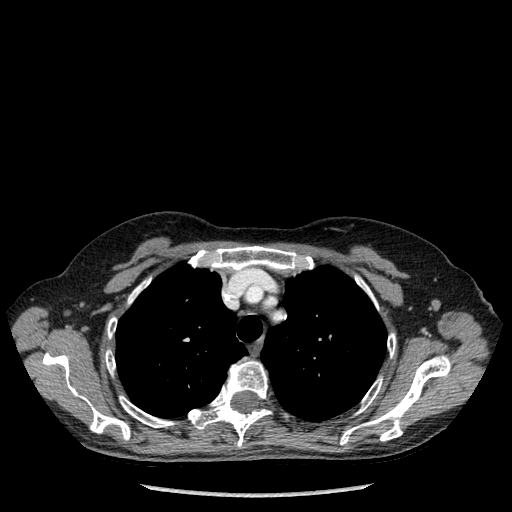

CT. bone: {"x1": 107, "y1": 317, "x2": 116, "y2": 338}, {"x1": 356, "y1": 377, "x2": 382, "y2": 414}, {"x1": 105, "y1": 350, "x2": 115, "y2": 375}, {"x1": 188, "y1": 246, "x2": 313, "y2": 272}, {"x1": 387, "y1": 333, "x2": 395, "y2": 357}, {"x1": 42, "y1": 353, "x2": 130, "y2": 440}, {"x1": 340, "y1": 355, "x2": 450, "y2": 444}, {"x1": 128, "y1": 277, "x2": 150, "y2": 304}, {"x1": 119, "y1": 396, "x2": 175, "y2": 427}, {"x1": 188, "y1": 360, "x2": 272, "y2": 447}, {"x1": 355, "y1": 275, "x2": 378, "y2": 309} | lung: {"x1": 261, "y1": 266, "x2": 386, "y2": 421}, {"x1": 116, "y1": 263, "x2": 262, "y2": 417}